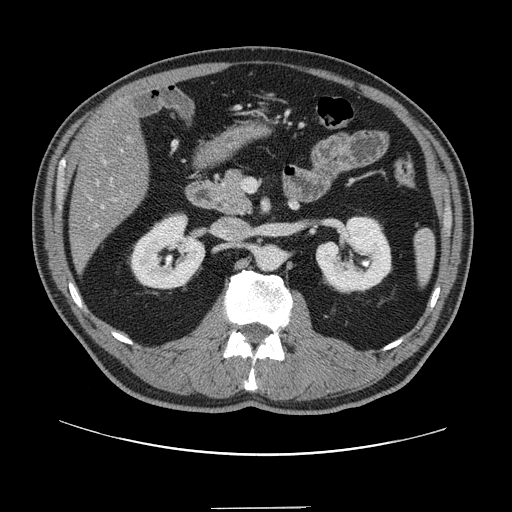

Abdomen. CT slice. Image size 512x512. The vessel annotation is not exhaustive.
<segmentation>
  <liver_tumor>70:206:99:234</liver_tumor>
  <hepatic_vessel>128:138:130:140, 96:226:97:227, 102:206:103:207, 97:182:98:184, 110:179:112:183, 114:199:117:200, 121:150:122:151, 103:159:106:164</hepatic_vessel>
</segmentation>